CT slice; Slice 46 of 105 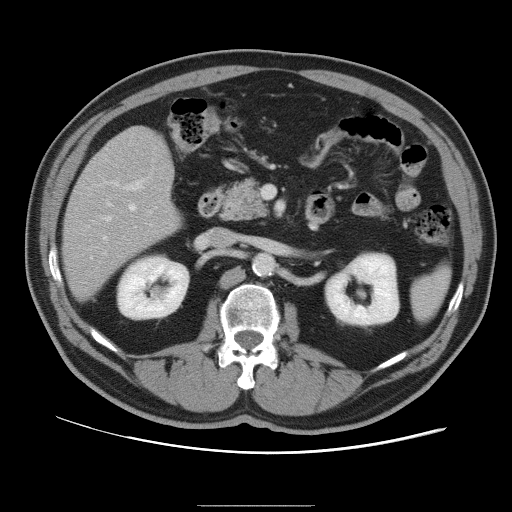

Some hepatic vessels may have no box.
12 hepatic vessel regions appear at region(87, 226, 89, 227); region(148, 211, 151, 213); region(134, 226, 135, 227); region(103, 235, 106, 239); region(101, 216, 111, 221); region(104, 252, 105, 253); region(129, 203, 135, 210); region(90, 256, 92, 258); region(148, 224, 151, 224); region(106, 201, 111, 206); region(101, 179, 118, 185); region(124, 171, 151, 190).